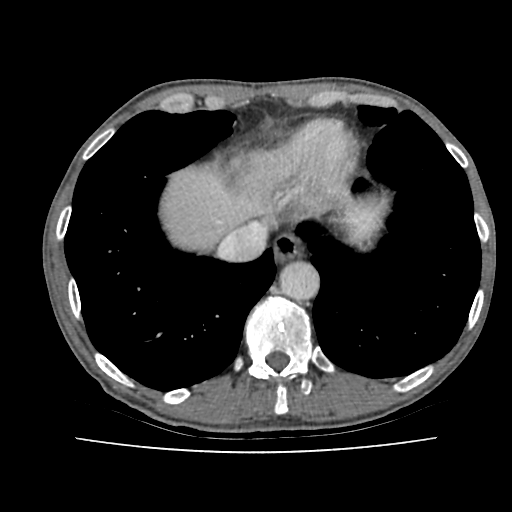

CT image, Liver
<segmentation>
  <liver>(161,165,318,249), (325,189,375,253)</liver>
</segmentation>